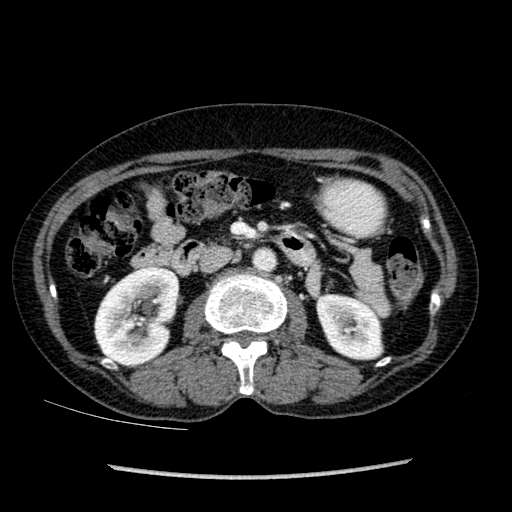

Abdomen, CT image
Kidney: x1=318 y1=295 x2=380 y2=358, x1=95 y1=267 x2=177 y2=364.